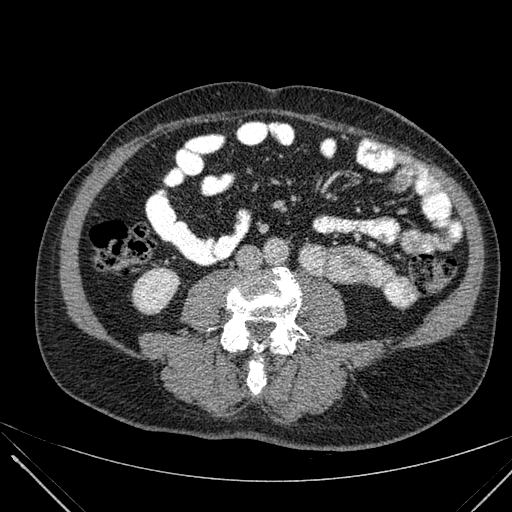 Abdomen; CT image

Kidney: bounding box 133:269:178:313.